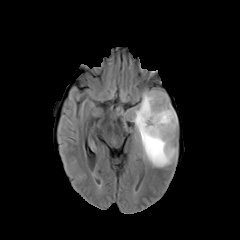
FLAIR magnetic resonance.
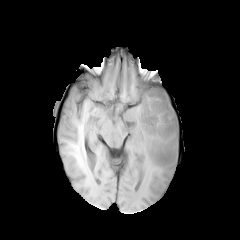
Same slice, T1-weighted magnetic resonance.
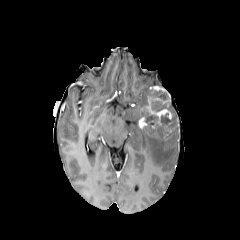
Post-contrast T1-weighted MR of the same slice.
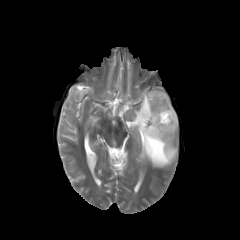
T2-weighted MR.
Brain
non-enhancing tumor core: (x1=137, y1=88, x2=178, y2=135) | enhancing tumor: (x1=147, y1=98, x2=171, y2=118), (x1=139, y1=117, x2=146, y2=128) | edema: (x1=116, y1=88, x2=178, y2=169)